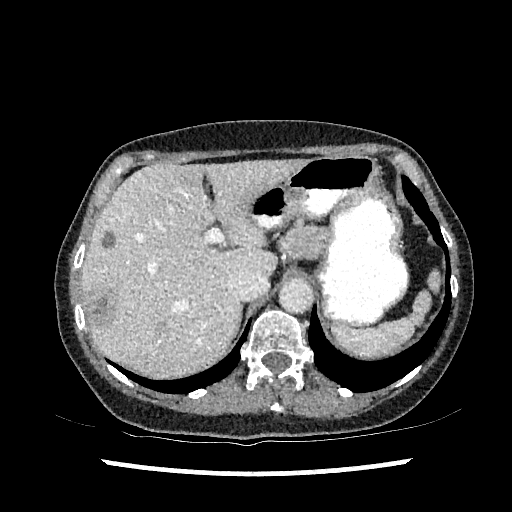

CT slice

4 liver lesion regions are located at 84,286,115,327; 157,322,165,332; 102,233,115,247; 178,170,197,189. The liver lies within 81,160,301,376.